240x240 px, Field of view 240 mm wide, 1.00 mm slice spacing, Brain, Slice 92 of 155
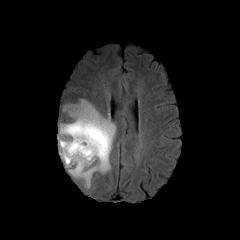
FLAIR MRI.
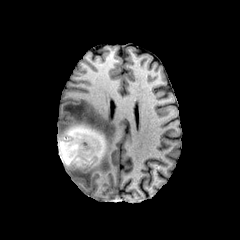
T1-weighted MRI of the same slice.
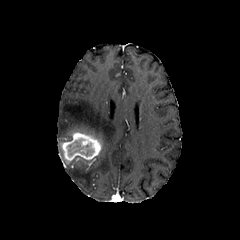
Same slice, post-contrast T1-weighted MR image.
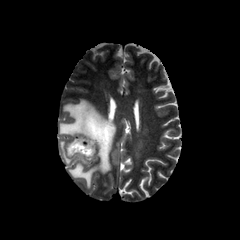
T2-weighted magnetic resonance.
2 enhancing tumor regions are located at 62:141:85:160, 73:133:100:159. 4 non-enhancing tumor core regions are located at 73:155:91:164, 66:138:94:157, 60:143:71:164, 66:126:107:158. The edema is located at 59:99:116:188.